FLAIR MR.
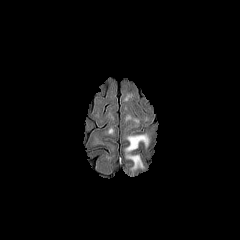
T1-weighted MRI.
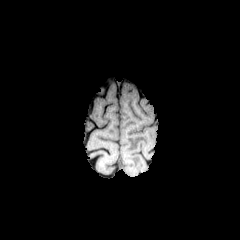
Post-contrast T1-weighted MRI.
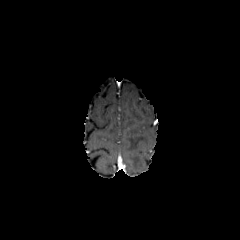
T2-weighted MRI.
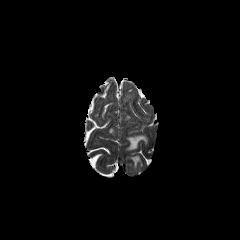
Edema — bbox=[125, 136, 148, 152]; bbox=[127, 156, 141, 169].